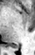 MR image
Posterior hippocampus: <bbox>12, 45, 18, 47</bbox>.